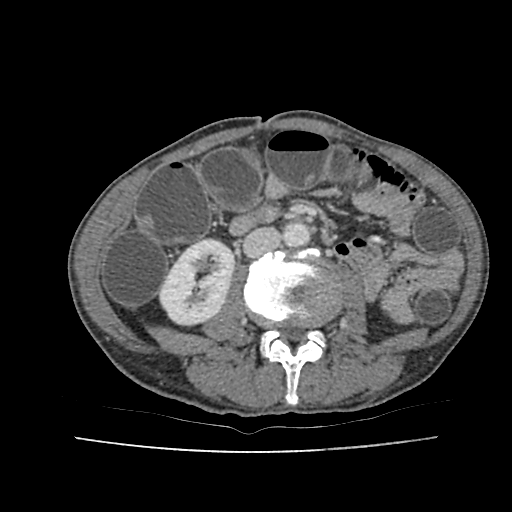 CT scan slice. Abdomen.
{
  "kidney": [
    "160:240:233:324"
  ]
}